Image size 240x240, Slice 125/155, Head
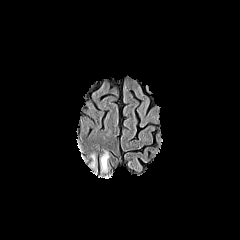
FLAIR MRI.
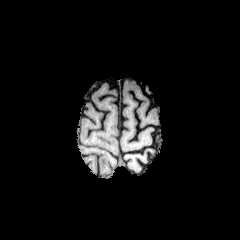
T1-weighted MR of the same slice.
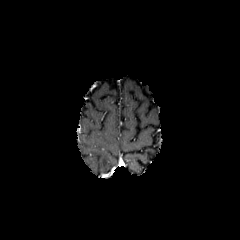
Post-contrast T1-weighted MRI of the same slice.
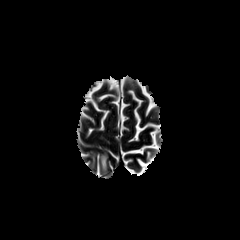
T2-weighted magnetic resonance of the same slice.
edema: x1=101 y1=154 x2=108 y2=168